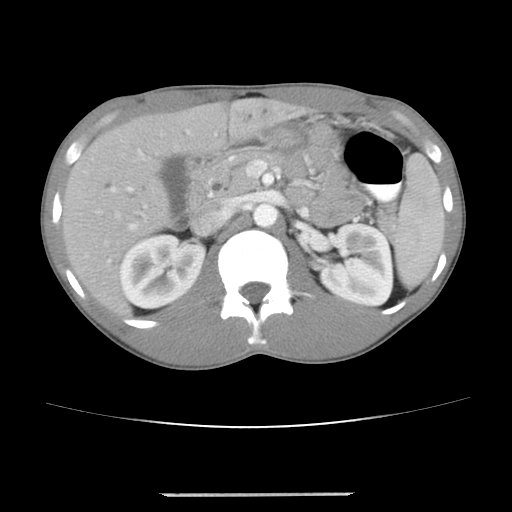

Computed tomography

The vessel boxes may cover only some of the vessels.
<segmentation>
  <hepatic_vessel>bbox=[114, 189, 115, 190]; bbox=[131, 225, 135, 228]</hepatic_vessel>
</segmentation>